Image size 35x44, Medial temporal lobe, Image width 35 mm, MR image
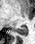

posterior hippocampus: region(12, 26, 27, 34)